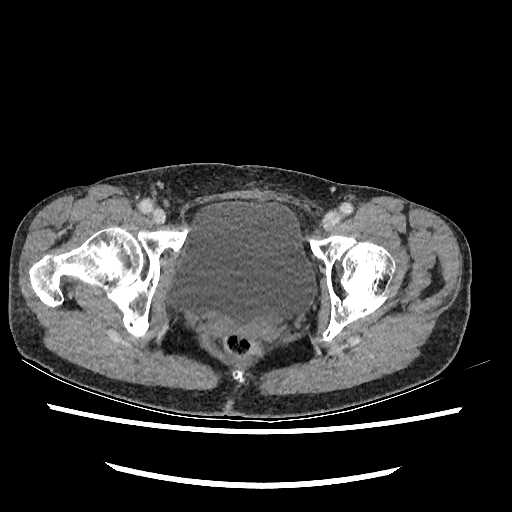

CT scan slice; Lower abdomen

The urinary bladder appears at bbox=[165, 198, 316, 330].